Slice 124/168. Computed tomography.
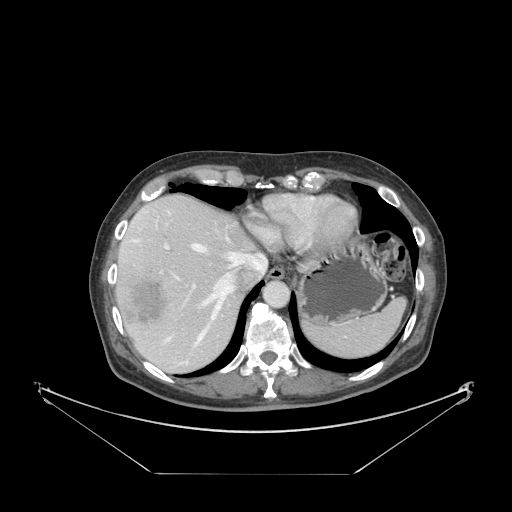 * spleen: box(302, 298, 404, 358)